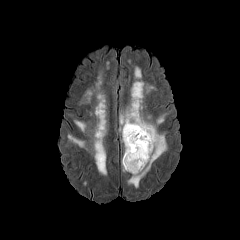
FLAIR MRI.
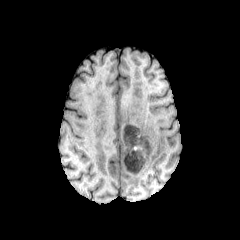
Same slice, T1-weighted MR.
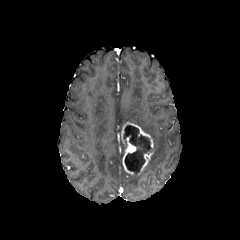
Same slice, post-contrast T1-weighted MR image.
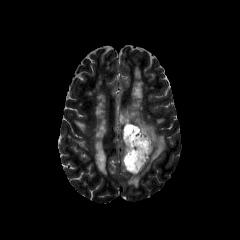
T2-weighted MRI.
Head
{"enhancing_tumor": [{"x1": 121, "y1": 122, "x2": 153, "y2": 148}, {"x1": 122, "y1": 137, "x2": 137, "y2": 174}, {"x1": 138, "y1": 151, "x2": 153, "y2": 174}], "edema": [{"x1": 74, "y1": 120, "x2": 86, "y2": 132}, {"x1": 119, "y1": 67, "x2": 167, "y2": 188}, {"x1": 83, "y1": 91, "x2": 91, "y2": 102}, {"x1": 156, "y1": 114, "x2": 165, "y2": 124}, {"x1": 68, "y1": 135, "x2": 84, "y2": 148}, {"x1": 93, "y1": 93, "x2": 107, "y2": 175}], "non-enhancing_tumor_core": [{"x1": 123, "y1": 125, "x2": 153, "y2": 174}]}